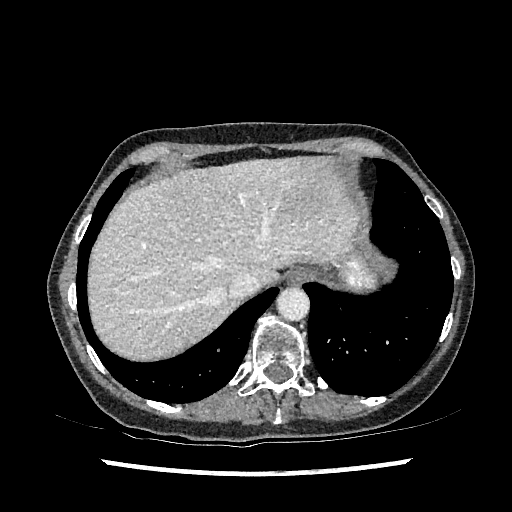
Abdomen; 512x512 px; CT

liver:
  - box=[89, 157, 357, 358]
hepatic_lesion:
  - box=[286, 168, 324, 219]